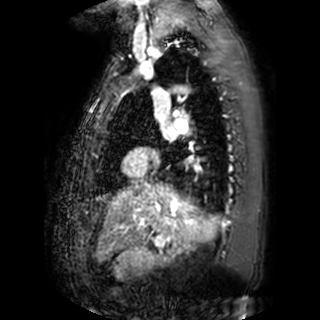 MR image

The left atrium appears at (x1=166, y1=127, x2=176, y2=138).